CT slice. Image size 512x512. Liver.
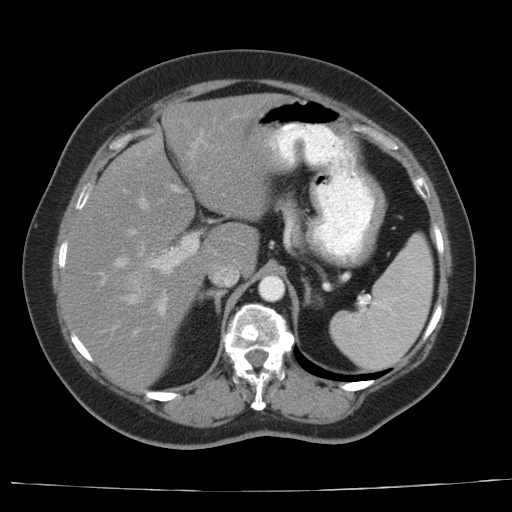
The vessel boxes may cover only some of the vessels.
Annotated regions:
• hepatic vessel: l=158, t=299, r=165, b=313; l=129, t=230, r=134, b=234; l=164, t=270, r=169, b=273; l=127, t=295, r=136, b=303; l=151, t=259, r=159, b=267; l=171, t=186, r=177, b=190; l=138, t=199, r=145, b=207; l=171, t=248, r=174, b=250; l=116, t=259, r=125, b=265